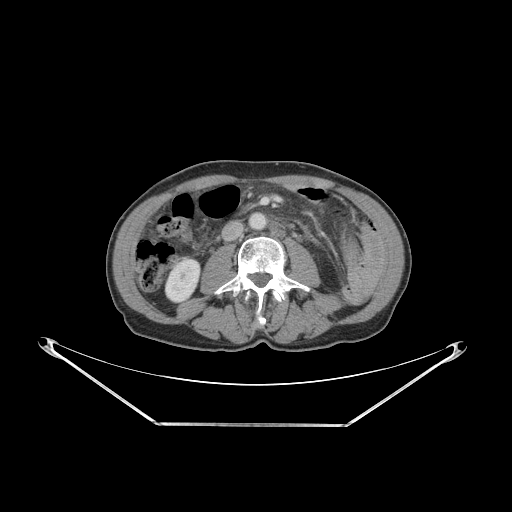 CT slice, Abdomen
{"kidney": ["x1=166 y1=260 x2=199 y2=301"], "bone": ["x1=217 y1=237 x2=308 y2=325"]}